512x512. CT.

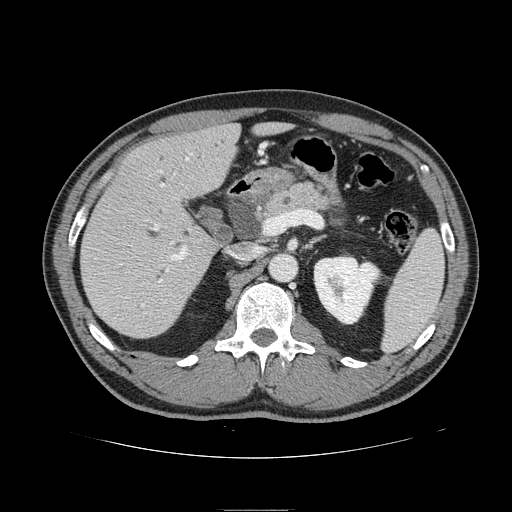 {"pancreas": ["263,183,337,217"]}